FLAIR MRI.
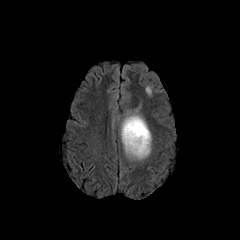
T1-weighted MRI.
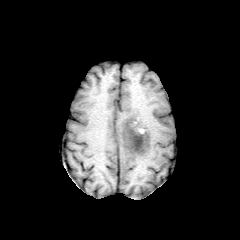
Post-contrast T1-weighted magnetic resonance.
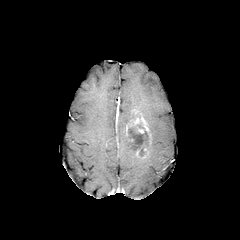
T2-weighted MR.
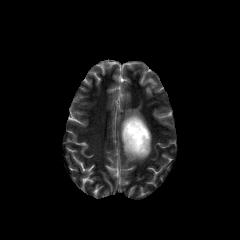
Brain | Image size 240x240
The edema is bounded by bbox=[116, 106, 151, 160]. The non-enhancing tumor core is located at bbox=[123, 127, 150, 156]. The enhancing tumor appears at bbox=[124, 117, 150, 138].